Image width 411 mm | Slice 43 of 574 | CT slice
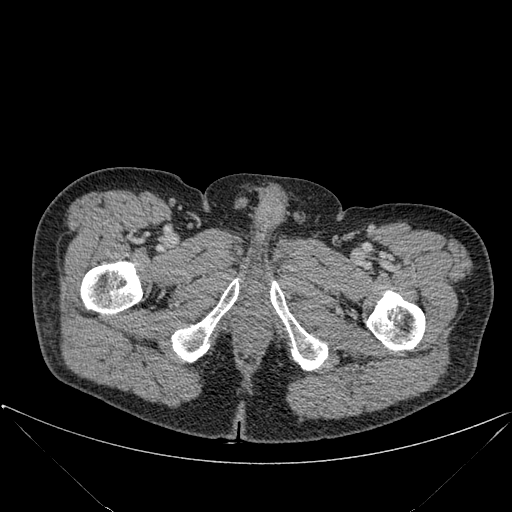 {"bone": ["80, 261, 142, 314", "171, 279, 238, 361", "270, 281, 327, 370", "366, 290, 425, 350"]}